Slice index 539. CT slice. Abdomen.
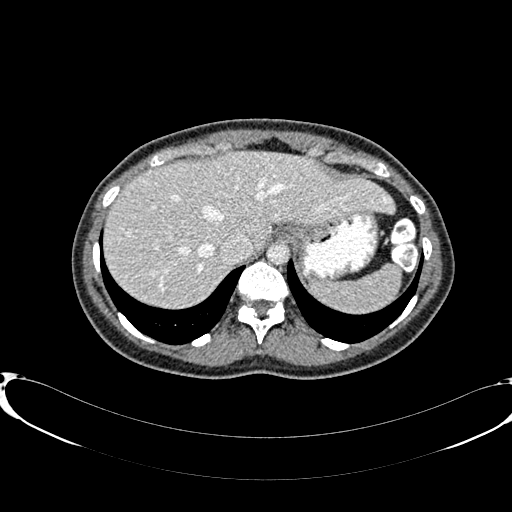

{"liver": ["104, 151, 394, 308"]}